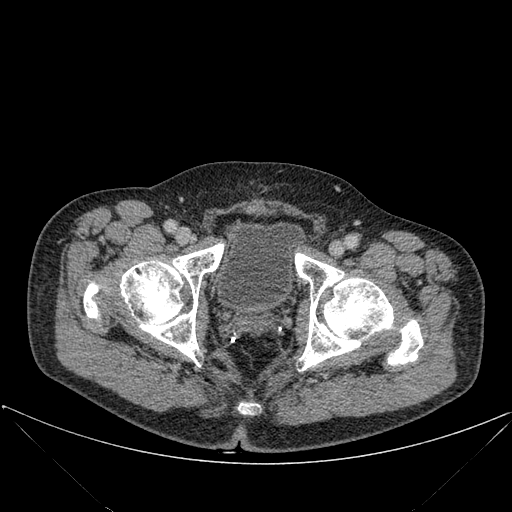 CT slice

The urinary bladder is located at x1=215 y1=222 x2=306 y2=320. 5 bone regions appear at x1=238 y1=403 x2=259 y2=414, x1=388 y1=320 x2=422 y2=365, x1=120 y1=244 x2=223 y2=366, x1=83 y1=283 x2=98 y2=318, x1=295 y1=253 x2=393 y2=371.